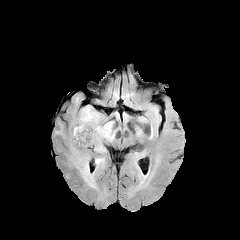
FLAIR MR image.
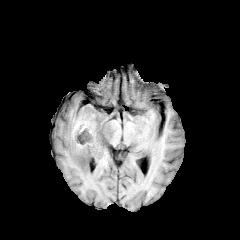
Same slice, T1-weighted MR.
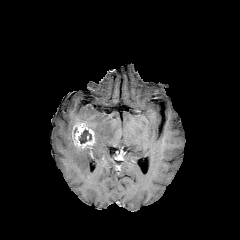
Post-contrast T1-weighted MR image of the same slice.
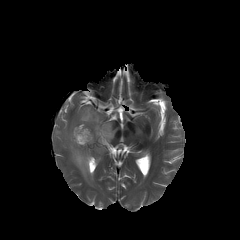
T2-weighted MR image.
* enhancing tumor: left=72, top=122, right=95, bottom=148
* edema: left=95, top=156, right=104, bottom=168; left=79, top=105, right=116, bottom=153; left=73, top=152, right=97, bottom=188
* non-enhancing tumor core: left=80, top=129, right=88, bottom=143